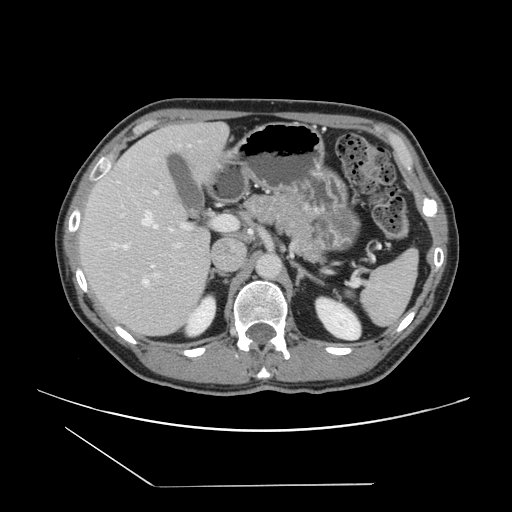 CT image, Liver
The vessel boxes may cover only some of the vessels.
hepatic_vessel:
  - 151,220,156,223
  - 178,144,180,146
  - 119,245,121,247
  - 110,242,114,247
  - 157,274,158,276
  - 128,188,129,189
  - 125,242,130,247
  - 153,158,154,159
  - 144,275,149,279